Image size 240x240 | Field of view 240x240 mm | Brain
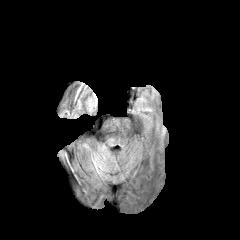
FLAIR MRI.
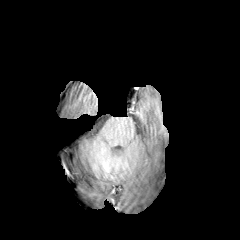
T1-weighted magnetic resonance.
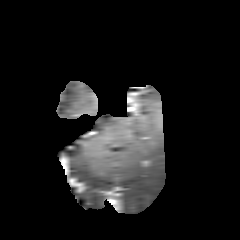
Post-contrast T1-weighted MRI.
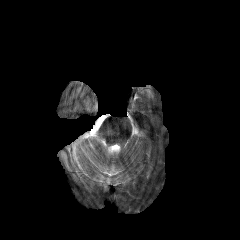
T2-weighted magnetic resonance.
{
  "edema": [
    "bbox(60, 151, 73, 171)"
  ]
}